MRI, Image size 320x320, Slice index 41, Heart
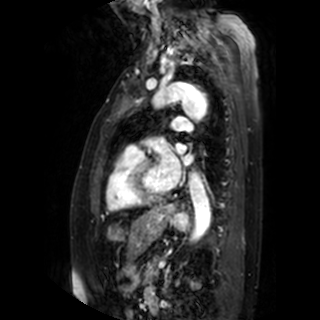

Segmented structures:
• left atrium: [x1=184, y1=155, x2=192, y2=165], [x1=159, y1=151, x2=181, y2=187], [x1=176, y1=144, x2=185, y2=153]